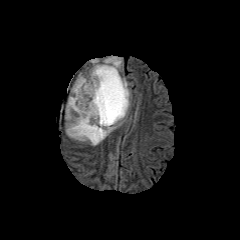
FLAIR magnetic resonance.
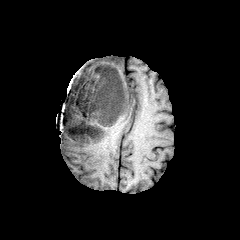
T1-weighted MR image.
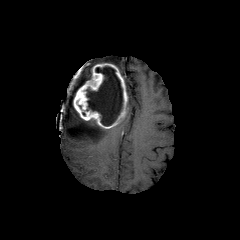
Post-contrast T1-weighted MR image of the same slice.
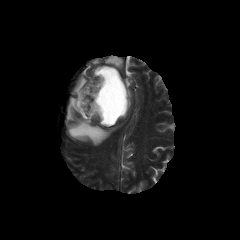
T2-weighted MRI of the same slice.
Brain | 240x240
The non-enhancing tumor core is bounded by 86 67 123 125. The enhancing tumor is bounded by 73 62 128 128. 3 edema regions appear at 123 77 133 109, 100 55 123 71, 65 58 117 146.